Slice 112/155; Field of view 240x240 mm; Image size 240x240
FLAIR magnetic resonance.
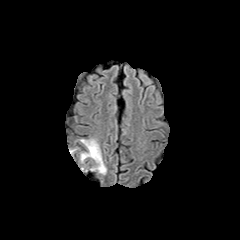
T1-weighted MRI.
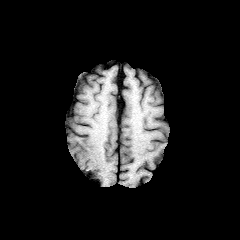
Post-contrast T1-weighted magnetic resonance.
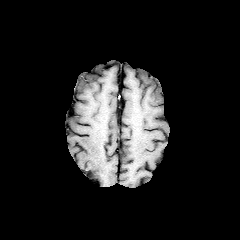
T2-weighted MRI.
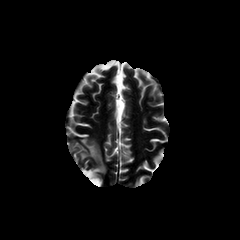
edema: box(69, 138, 107, 174)